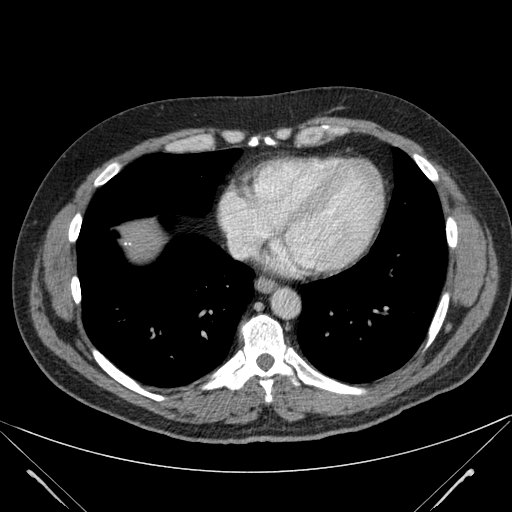

CT. The liver is at (x1=121, y1=221, x2=160, y2=258).